Field of view 339x339 mm. CT scan slice. Abdomen. Slice index 265.
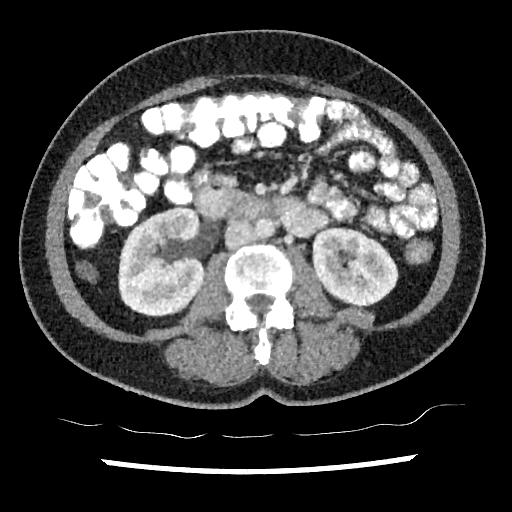
Kidney — [x1=119, y1=209, x2=203, y2=315], [x1=313, y1=229, x2=397, y2=305].